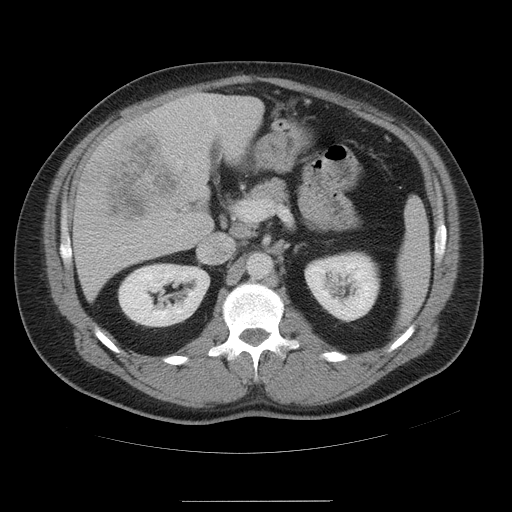

Computed tomography

The spleen is at <bbox>398, 198, 429, 326</bbox>.